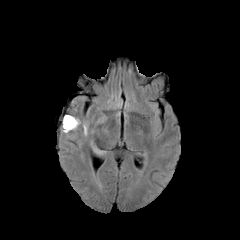
FLAIR MR.
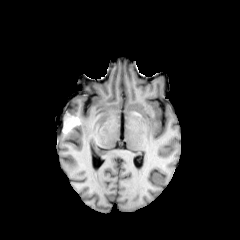
T1-weighted MRI of the same slice.
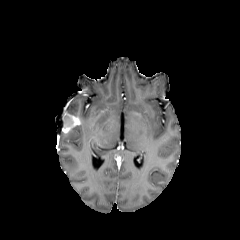
Post-contrast T1-weighted MR image of the same slice.
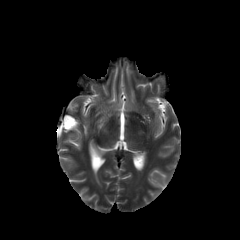
T2-weighted magnetic resonance of the same slice.
Head
<segmentation>
  <edema>l=61, t=118, r=90, b=142</edema>
  <enhancing_tumor>l=62, t=115, r=81, b=132</enhancing_tumor>
</segmentation>